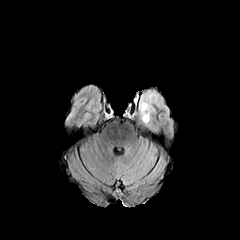
FLAIR MR image.
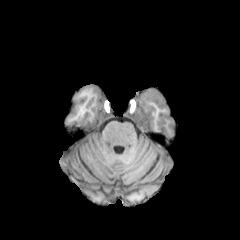
T1-weighted magnetic resonance.
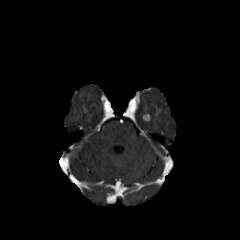
Post-contrast T1-weighted magnetic resonance.
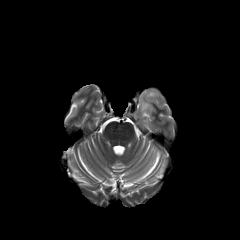
Same slice, T2-weighted MR.
Head. 240x240.
<segmentation>
  <edema>(left=136, top=91, right=160, bottom=131)</edema>
</segmentation>